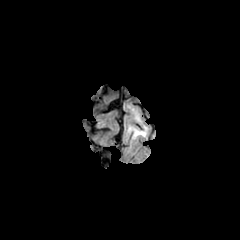
FLAIR MRI.
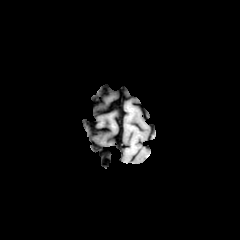
T1-weighted MRI.
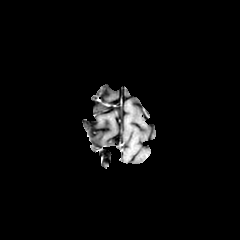
Post-contrast T1-weighted MR of the same slice.
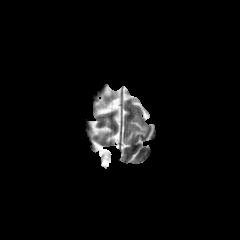
T2-weighted MRI of the same slice.
Head.
The edema is bounded by x1=128, y1=114, x2=149, y2=138.